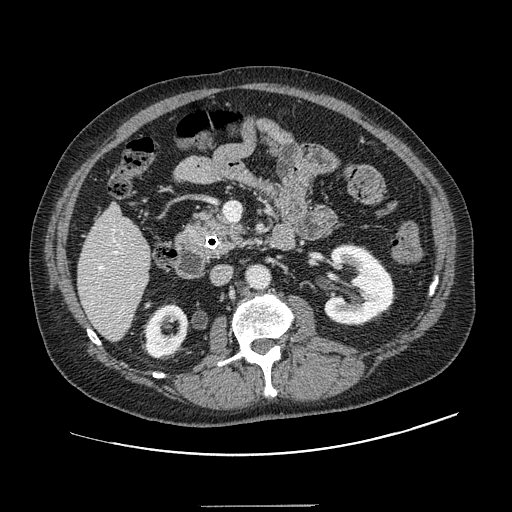 CT slice, Image size 512x512
Pancreas at 189 205 244 254.